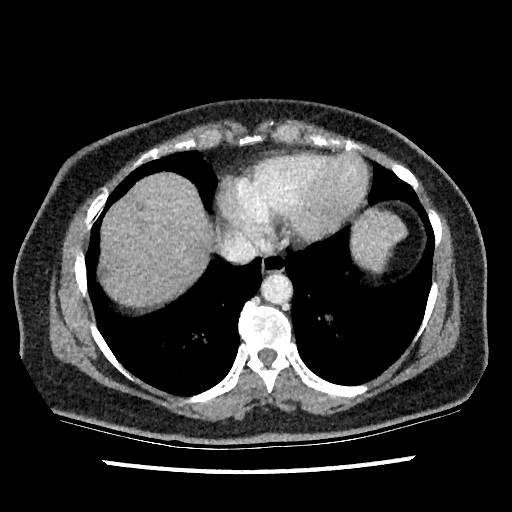

CT scan slice
liver:
  - left=352, top=212, right=405, bottom=268
  - left=101, top=173, right=209, bottom=306
hepatic_lesion:
  - left=101, top=269, right=108, bottom=277
  - left=136, top=202, right=143, bottom=209